Slice index 92, CT scan slice

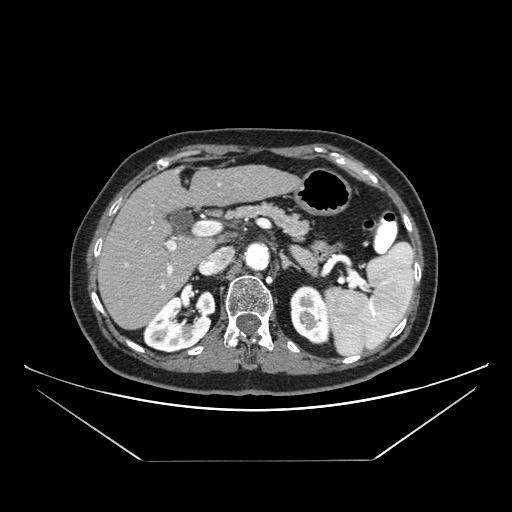
<segmentation>
  <pancreas>rect(204, 203, 310, 242)</pancreas>
</segmentation>